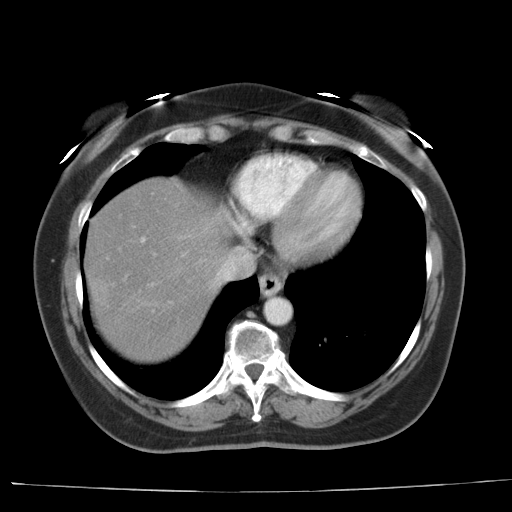

Liver; Computed tomography

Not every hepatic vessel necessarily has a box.
{
  "hepatic_vessel": [
    "rect(141, 238, 144, 241)"
  ]
}